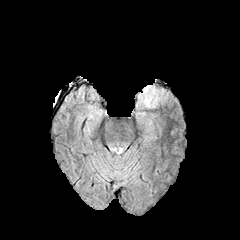
FLAIR MR image.
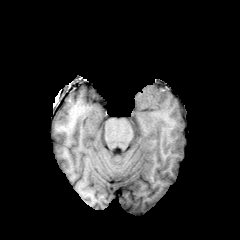
Same slice, T1-weighted MR.
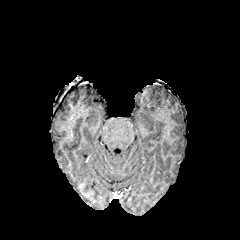
Same slice, post-contrast T1-weighted MRI.
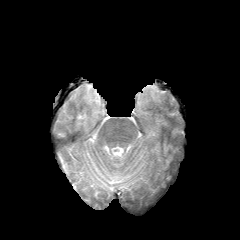
Same slice, T2-weighted MR.
240x240 px. Head.
The edema appears at 148 86 158 97.